Slice index 268; Computed tomography 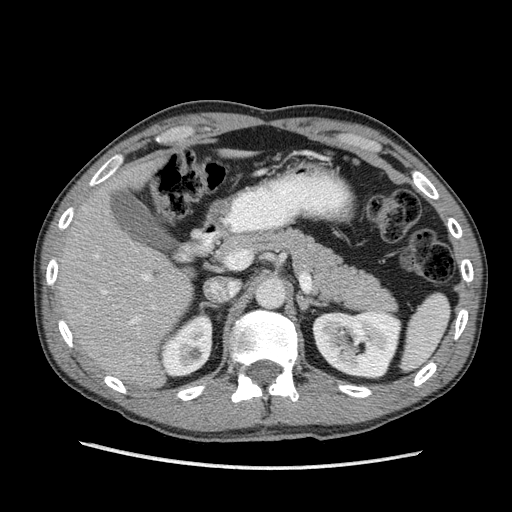 kidney: <box>313,312,399,376</box>, <box>163,317,211,375</box> | liver: <box>54,157,193,389</box>, <box>219,149,240,157</box>